Liver | CT image | Field of view 372 mm wide, 2.50 mm slice spacing

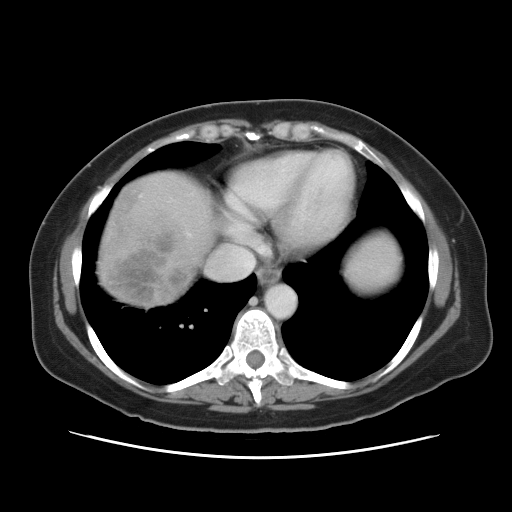
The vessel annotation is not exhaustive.
Hepatic vessel at <bbox>205, 236, 257, 279</bbox>, <bbox>231, 223, 246, 230</bbox>, <bbox>187, 234, 190, 235</bbox>.
Liver tumor at <bbox>103, 186, 193, 304</bbox>.